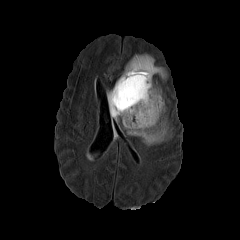
FLAIR magnetic resonance.
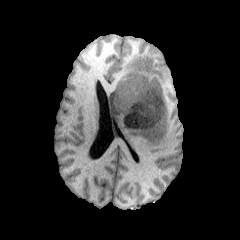
Same slice, T1-weighted MR.
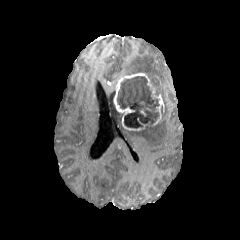
Post-contrast T1-weighted MRI of the same slice.
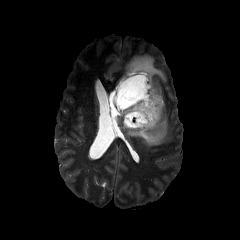
T2-weighted MRI.
Brain | Image size 240x240
Enhancing tumor = x1=113, y1=73, x2=164, y2=131.
Non-enhancing tumor core = x1=116, y1=76, x2=159, y2=129.
Edema = x1=127, y1=115, x2=171, y2=146; x1=121, y1=54, x2=166, y2=82; x1=106, y1=87, x2=123, y2=122.